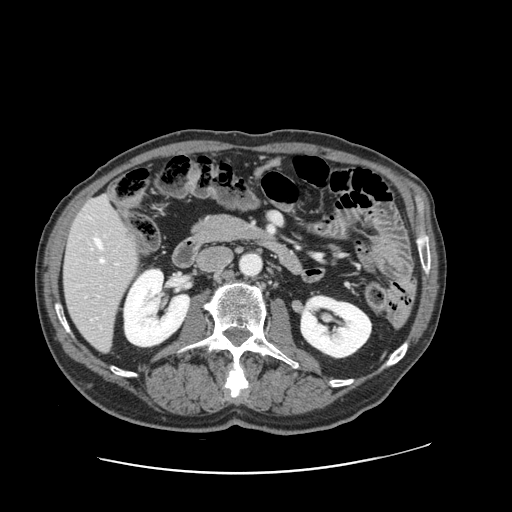
CT scan slice. Abdomen. 512x512 px.

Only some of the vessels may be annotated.
hepatic_vessel:
  - 94, 238, 101, 248
  - 100, 259, 103, 262